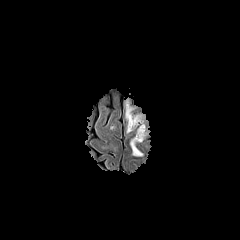
FLAIR MRI.
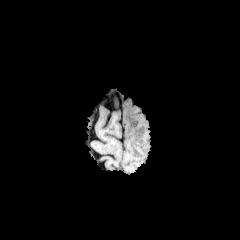
Same slice, T1-weighted MR image.
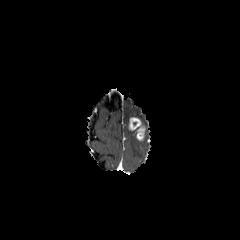
Post-contrast T1-weighted MR of the same slice.
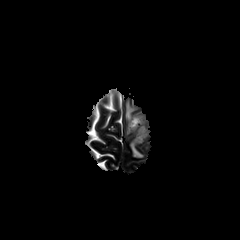
Same slice, T2-weighted MRI.
<segmentation>
  <enhancing_tumor>{"x1": 128, "y1": 117, "x2": 144, "y2": 140}</enhancing_tumor>
  <edema>{"x1": 142, "y1": 126, "x2": 150, "y2": 139}, {"x1": 124, "y1": 100, "x2": 138, "y2": 134}, {"x1": 130, "y1": 137, "x2": 144, "y2": 157}</edema>
</segmentation>